CT 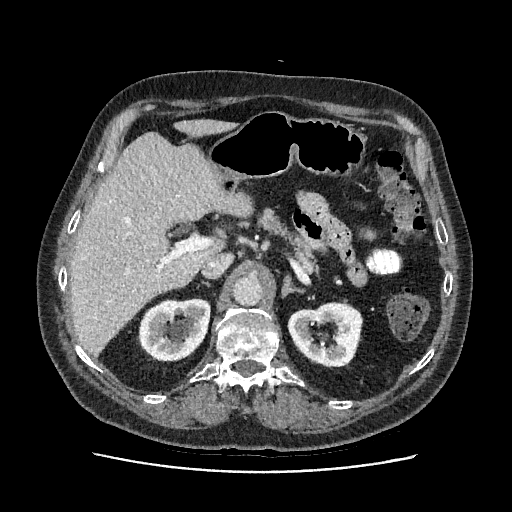
2 kidney regions are located at [289, 303, 361, 365], [140, 299, 209, 360]. 2 liver regions are bounded by [174, 120, 237, 135], [71, 132, 251, 354].